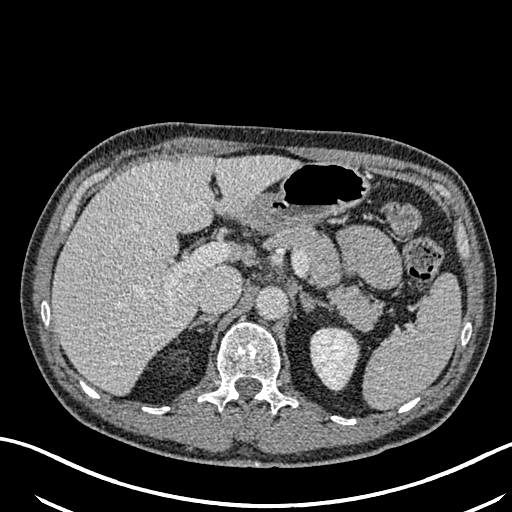

CT scan slice
The liver is bounded by [x1=52, y1=155, x2=300, y2=393]. The kidney appears at [x1=311, y1=329, x2=357, y2=389].